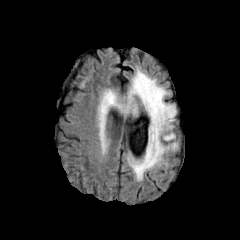
FLAIR MR image.
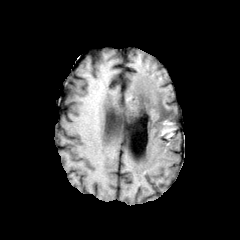
Same slice, T1-weighted MR.
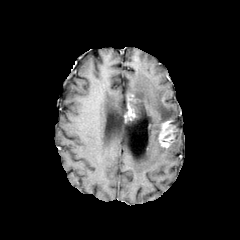
Post-contrast T1-weighted MR of the same slice.
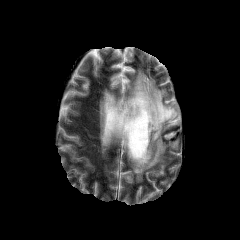
T2-weighted magnetic resonance.
2 non-enhancing tumor core regions appear at [125,95,135,111], [138,97,169,119]. The edema is at [98,69,177,181]. 2 enhancing tumor regions are bounded by [125,96,134,116], [159,120,171,146].